Head
FLAIR MR image.
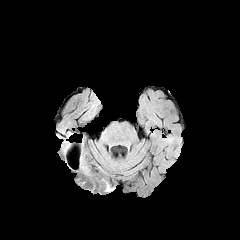
T1-weighted MRI.
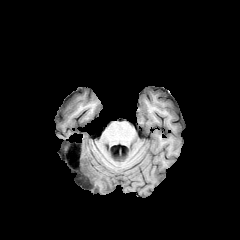
Post-contrast T1-weighted magnetic resonance.
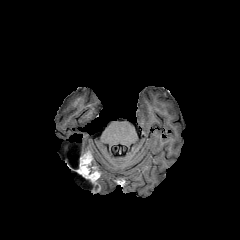
T2-weighted MR.
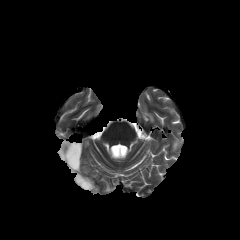
{"non-enhancing_tumor_core": ["left=80, top=153, right=91, bottom=161", "left=89, top=170, right=99, bottom=183"], "enhancing_tumor": ["left=80, top=157, right=95, bottom=179"]}